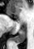 Magnetic resonance. Image size 34x49.

{"posterior_hippocampus": ["13 29 25 43"]}